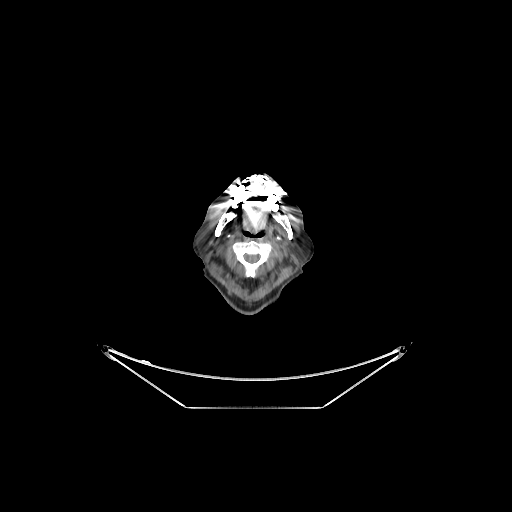 CT image. 3 bone regions are located at l=233, t=240, r=273, b=276; l=215, t=212, r=236, b=236; l=227, t=175, r=292, b=239.